Abdomen | 512x512 px | Slice 647/733 | CT image 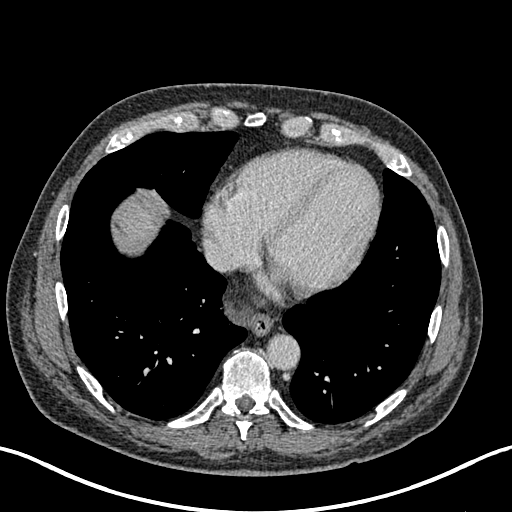

• liver: bbox(113, 195, 165, 254)